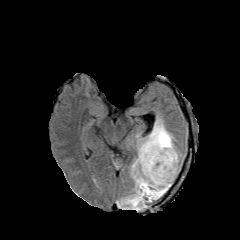
FLAIR MRI.
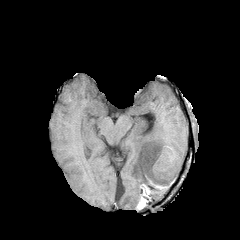
T1-weighted MR.
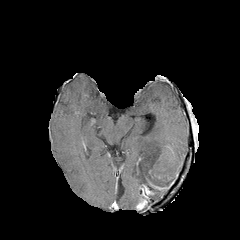
Post-contrast T1-weighted MR image.
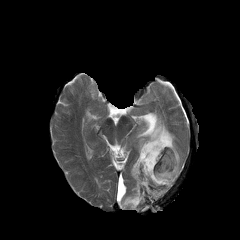
T2-weighted MRI of the same slice.
Brain.
edema:
  - rect(117, 116, 181, 211)
non-enhancing_tumor_core:
  - rect(134, 160, 140, 174)
  - rect(155, 176, 172, 190)
  - rect(139, 186, 152, 201)
  - rect(148, 149, 157, 177)